Computed tomography 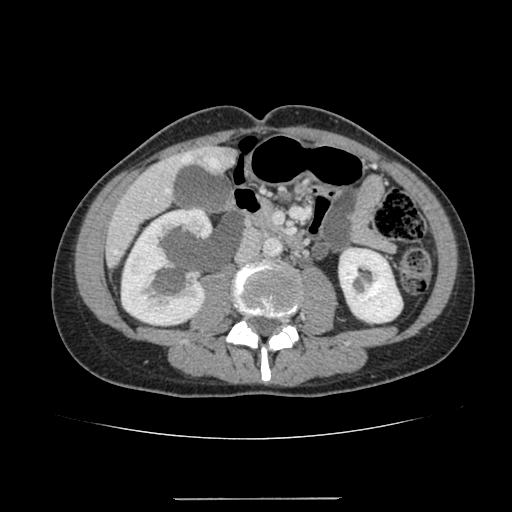

The liver appears at 105:146:236:264. 2 kidney regions are located at 122:209:211:324, 339:249:402:322.